FLAIR MR.
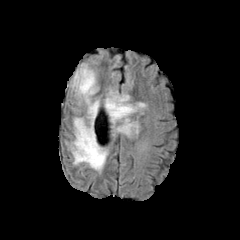
T1-weighted magnetic resonance.
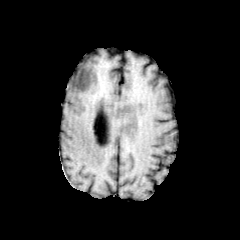
Post-contrast T1-weighted MR image.
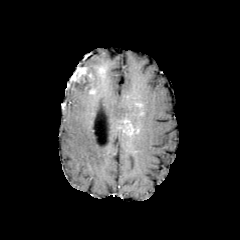
T2-weighted magnetic resonance.
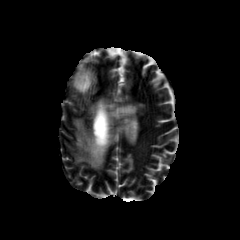
Annotated regions:
* non-enhancing tumor core: box=[70, 69, 93, 89]; box=[120, 124, 131, 134]
* edema: box=[69, 63, 141, 172]
* enhancing tumor: box=[124, 124, 133, 133]; box=[71, 66, 87, 82]